Magnetic resonance; Slice 19/40; Medial temporal lobe
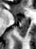

2 anterior hippocampus regions are located at x1=15, y1=19, x2=16, y2=20; x1=20, y1=18, x2=27, y2=22. The posterior hippocampus is at x1=17, y1=23, x2=28, y2=37.